Image width 240 mm | Head | 240x240
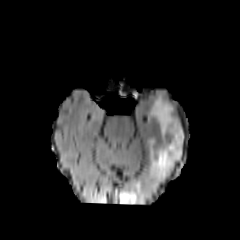
FLAIR MRI.
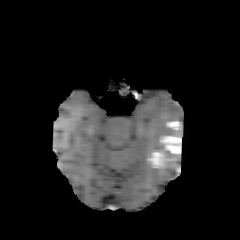
Same slice, T1-weighted MRI.
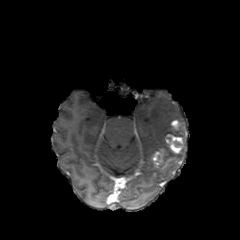
Same slice, post-contrast T1-weighted MR image.
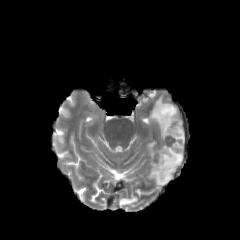
T2-weighted MRI.
Edema: bounding box (147, 94, 184, 184), (120, 196, 137, 203).
Enhancing tumor: bounding box (165, 134, 183, 153), (171, 120, 180, 128), (151, 149, 171, 164).